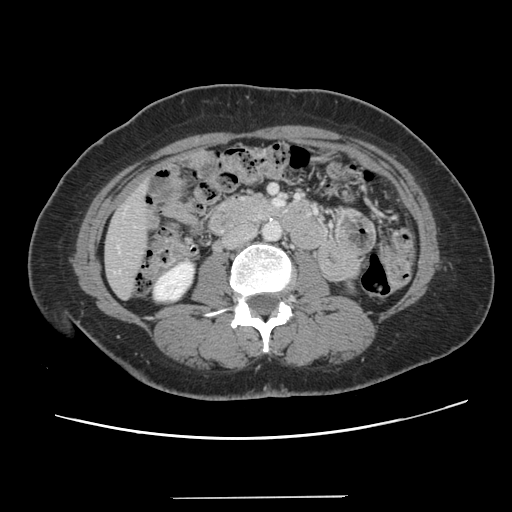 Image size 512x512; Computed tomography
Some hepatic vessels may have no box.
The hepatic vessel appears at {"x1": 118, "y1": 247, "x2": 120, "y2": 252}.